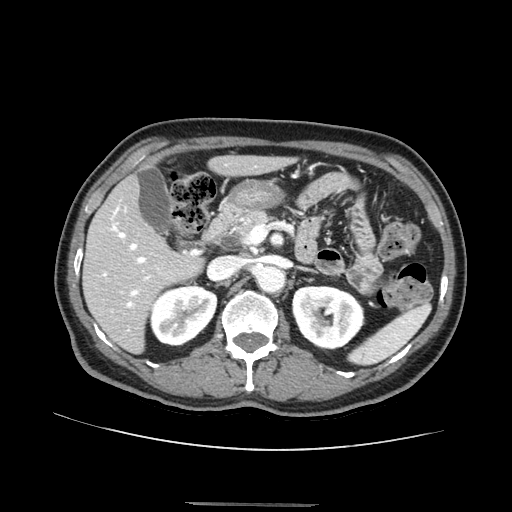 CT

The pancreas lies within [x1=238, y1=211, x2=271, y2=236].